FLAIR MR image.
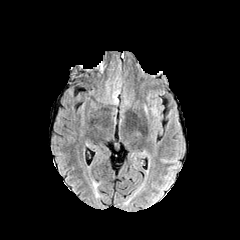
T1-weighted MR.
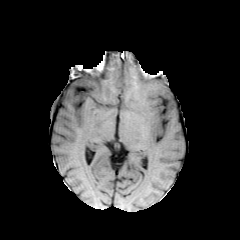
Post-contrast T1-weighted magnetic resonance.
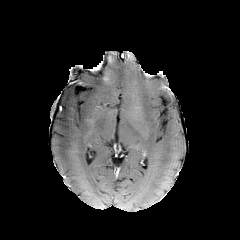
T2-weighted MRI.
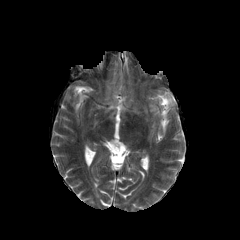
Brain
Findings:
* edema: (x1=144, y1=94, x2=163, y2=125)